T2-weighted MRI.
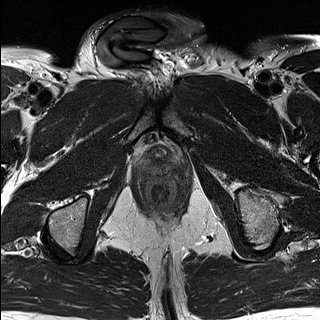
ADC magnetic resonance.
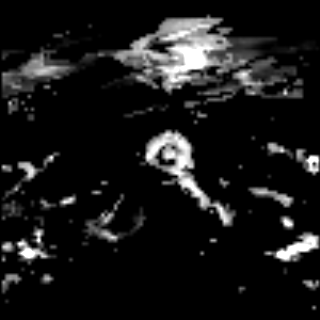
Pelvis. Image size 320x320.
* prostate transition zone: <bbox>146, 145, 171, 164</bbox>